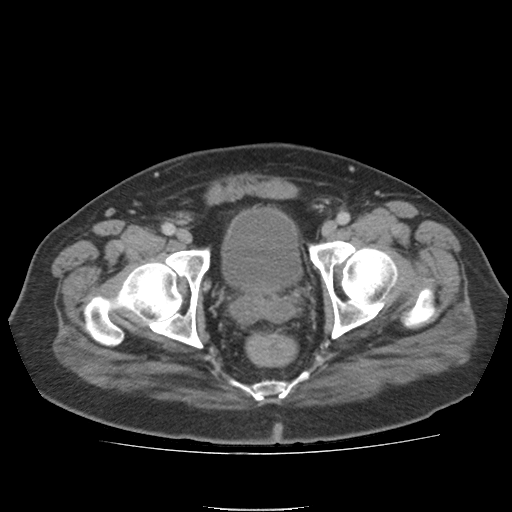
CT slice. The urinary bladder is located at <bbox>222, 212, 299, 296</bbox>.